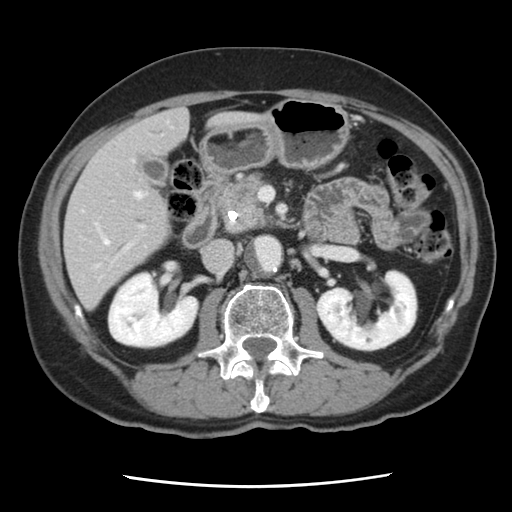

Abdomen | CT slice | Image size 512x512
Pancreas: bounding box 223:173:266:211.
Pancreatic tumor: bounding box 216:187:265:234.